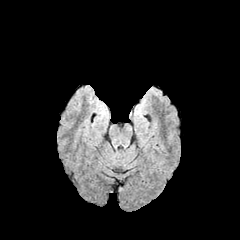
FLAIR MR image.
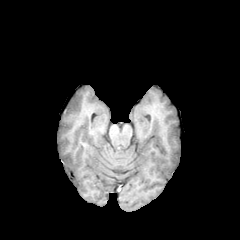
T1-weighted MR of the same slice.
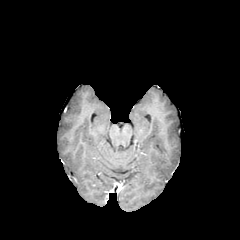
Post-contrast T1-weighted MRI of the same slice.
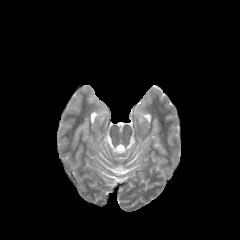
T2-weighted magnetic resonance.
Head. Image size 240x240.
edema:
  - 97 110 107 121